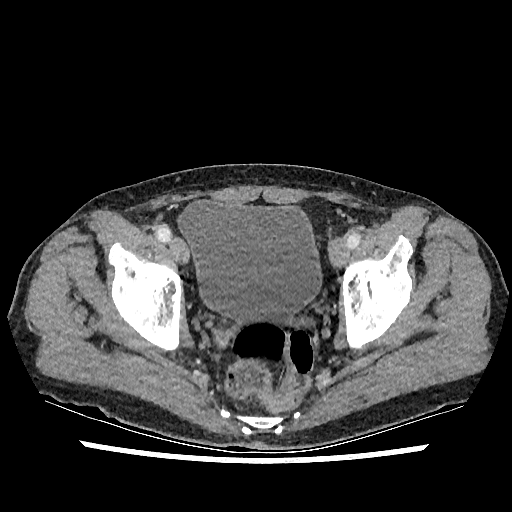
Lower abdomen, 512x512, Computed tomography
The urinary bladder is bounded by (x1=178, y1=198, x2=322, y2=333).